CT slice.

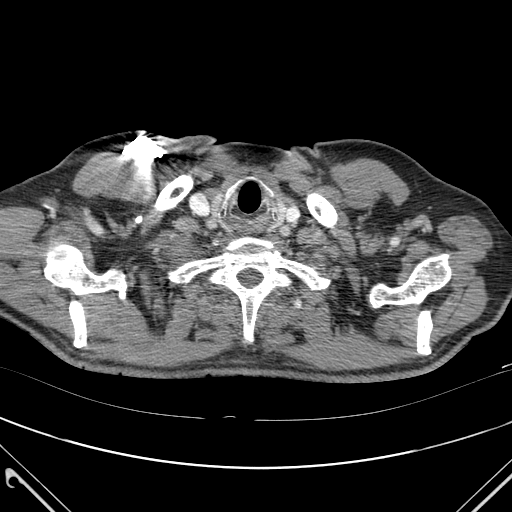

<segmentation>
  <bone>bbox(370, 254, 450, 307); bbox(44, 244, 126, 298); bbox(169, 237, 329, 341); bbox(69, 301, 86, 347); bbox(155, 175, 192, 210); bbox(417, 311, 432, 354); bbox(307, 193, 336, 227)</bone>
</segmentation>